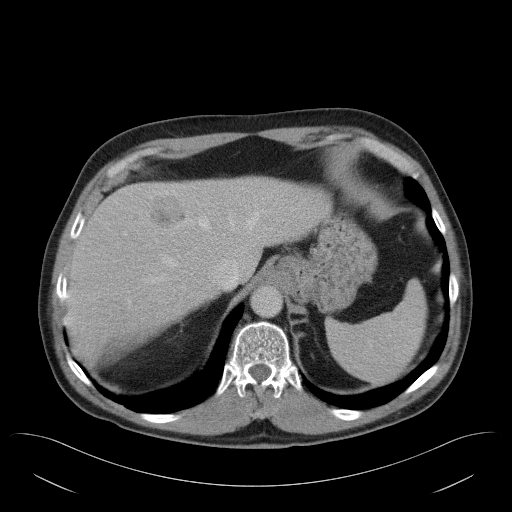

CT slice | Abdomen
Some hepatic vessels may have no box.
The liver tumor is located at {"x1": 150, "y1": 196, "x2": 187, "y2": 228}. 6 hepatic vessel regions appear at {"x1": 248, "y1": 209, "x2": 265, "y2": 227}, {"x1": 185, "y1": 215, "x2": 211, "y2": 231}, {"x1": 163, "y1": 259, "x2": 176, "y2": 266}, {"x1": 142, "y1": 278, "x2": 169, "y2": 282}, {"x1": 229, "y1": 213, "x2": 234, "y2": 230}, {"x1": 196, "y1": 200, "x2": 207, "y2": 204}.